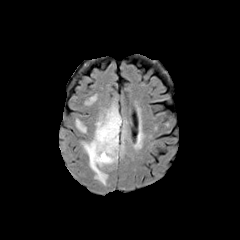
FLAIR MR image.
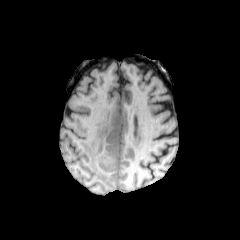
T1-weighted MRI.
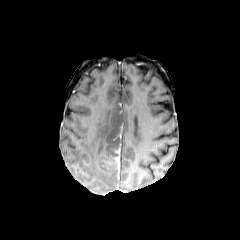
Post-contrast T1-weighted MR image of the same slice.
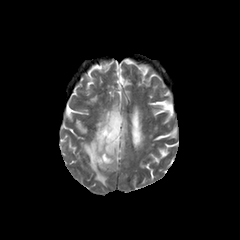
Same slice, T2-weighted MR.
Brain
Enhancing tumor — box(114, 148, 120, 169).
Non-enhancing tumor core — box(107, 146, 120, 167).
Edema — box(81, 102, 128, 185).